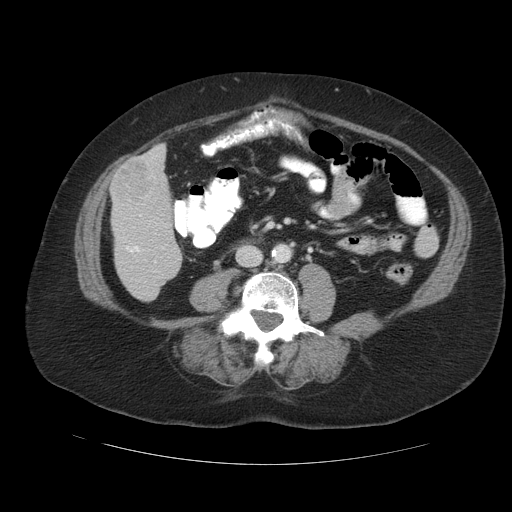 Image size 512x512. Liver. Computed tomography.
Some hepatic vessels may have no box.
Liver tumor at <box>111,160,151,200</box>.
Hepatic vessel at <box>127,246,128,249</box>, <box>130,247,137,251</box>.